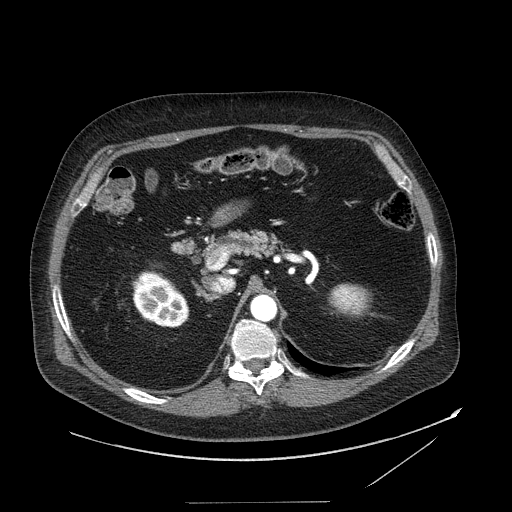 Computed tomography | Image size 512x512
The pancreas is at (left=208, top=229, right=293, bottom=258).